MRI | Image size 35x46 | Medial temporal lobe | Field of view 35 mm wide, 1.00 mm slice spacing

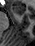

Anterior hippocampus = 11:5:26:15.